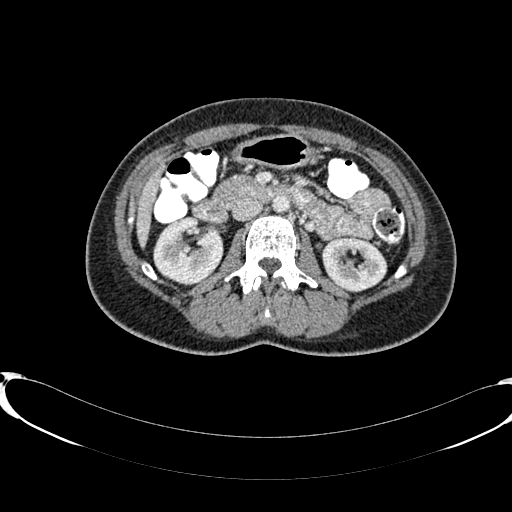 Computed tomography. 2 kidney regions appear at (323,239,385,290), (154,219,221,282). The liver lies within (135,166,163,246).